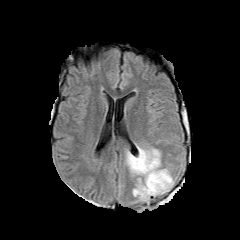
FLAIR MR.
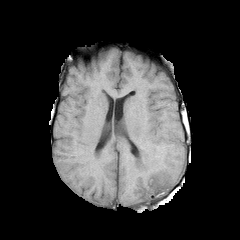
Same slice, T1-weighted MR.
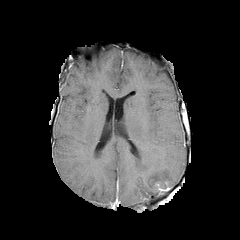
Post-contrast T1-weighted MRI.
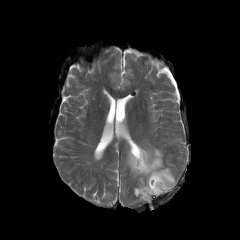
T2-weighted MR.
Head; 240x240
Edema = left=126, top=144, right=175, bottom=201.
Enhancing tumor = left=156, top=182, right=169, bottom=193.